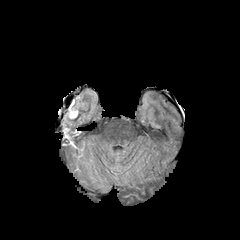
FLAIR MR image.
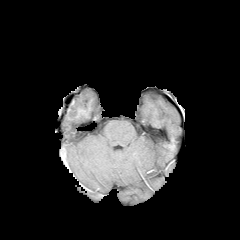
T1-weighted MR image.
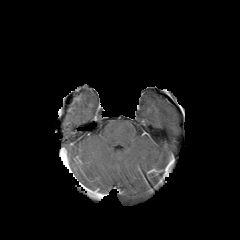
Post-contrast T1-weighted magnetic resonance.
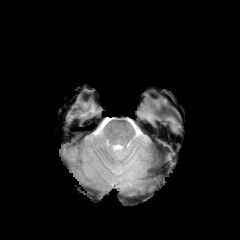
Same slice, T2-weighted MR.
Head
{"edema": ["bbox(109, 148, 143, 183)", "bbox(113, 148, 130, 160)", "bbox(67, 102, 77, 119)"]}